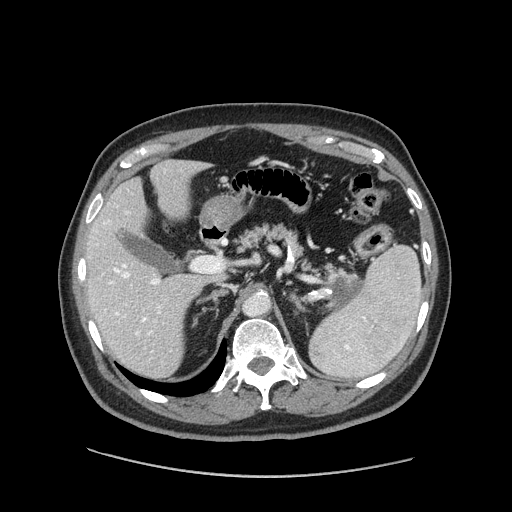

CT scan slice
Pancreas: bounding box region(236, 224, 311, 271); region(321, 266, 359, 291).
Pancreatic tumor: bounding box region(330, 276, 364, 310).